FLAIR magnetic resonance.
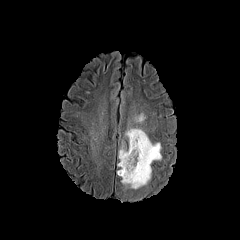
T1-weighted MR.
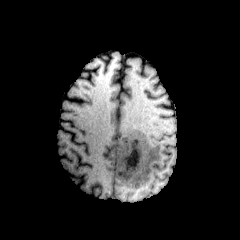
Post-contrast T1-weighted MR image.
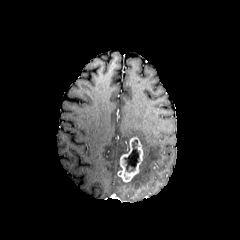
T2-weighted magnetic resonance.
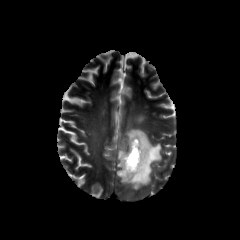
Brain. 240x240 px.
Non-enhancing tumor core — (left=123, top=140, right=139, bottom=172).
Enhancing tumor — (left=117, top=137, right=143, bottom=182).
Edema — (left=134, top=113, right=144, bottom=122), (left=130, top=196, right=143, bottom=201), (left=123, top=128, right=161, bottom=190).